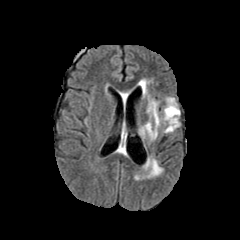
FLAIR MRI.
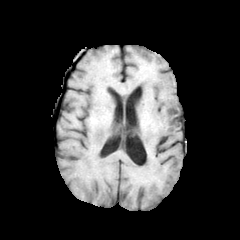
Same slice, T1-weighted MR.
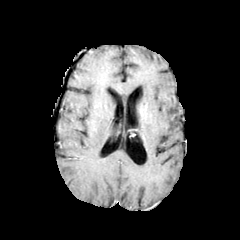
Post-contrast T1-weighted MR of the same slice.
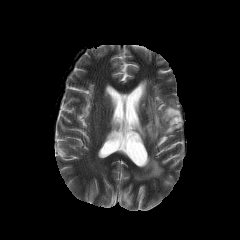
Same slice, T2-weighted MRI.
Brain
edema: region(146, 159, 163, 176); region(139, 80, 180, 140)